Image size 512x512 | CT image | Slice 71 of 98
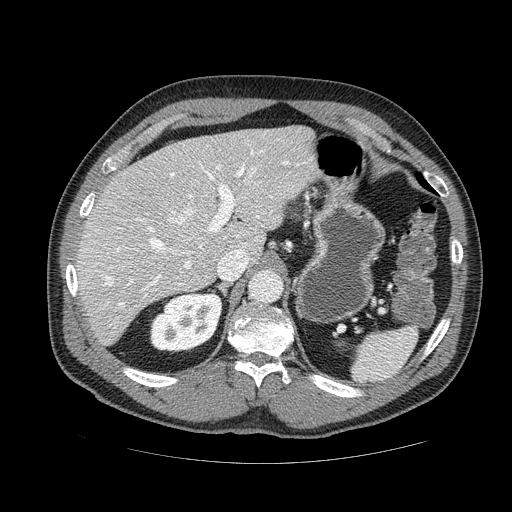 <segmentation>
  <pancreas>{"x1": 283, "y1": 197, "x2": 310, "y2": 223}</pancreas>
  <pancreatic_tumor>{"x1": 284, "y1": 200, "x2": 304, "y2": 220}</pancreatic_tumor>
</segmentation>